CT slice, Liver

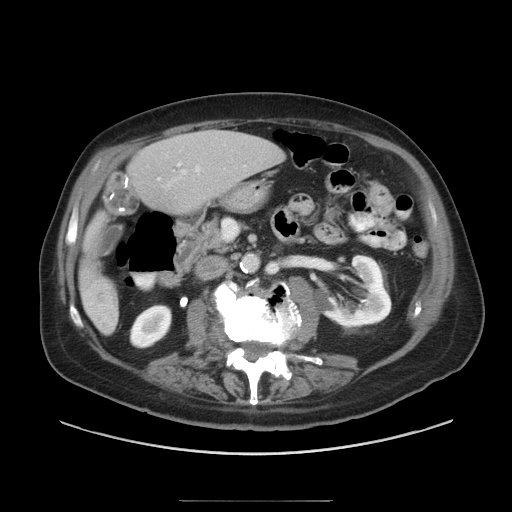

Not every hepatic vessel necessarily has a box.
The liver tumor appears at (left=101, top=318, right=113, bottom=329). 4 hepatic vessel regions are bounded by (left=195, top=166, right=200, bottom=171), (left=182, top=170, right=186, bottom=173), (left=158, top=178, right=160, bottom=180), (left=178, top=162, right=181, bottom=165).